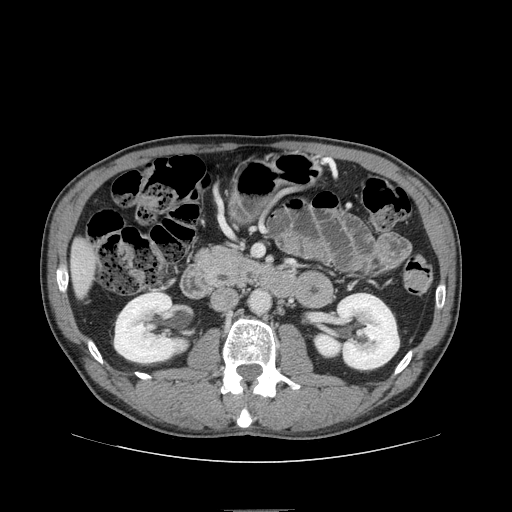 Computed tomography; Abdomen
{"pancreas": ["box=[197, 245, 268, 286]"]}